FLAIR magnetic resonance.
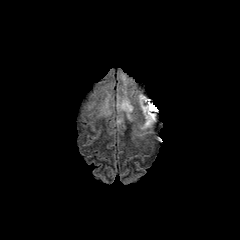
T1-weighted magnetic resonance.
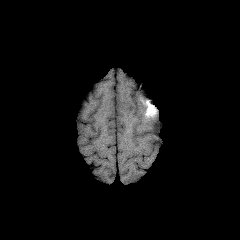
Post-contrast T1-weighted MR image.
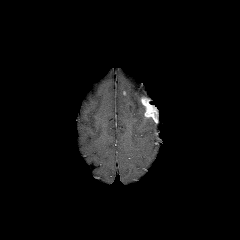
T2-weighted MRI.
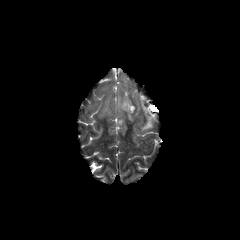
240x240 px; Brain
Findings:
- enhancing tumor: 141:97:157:120
- edema: 136:94:153:132, 100:89:134:124